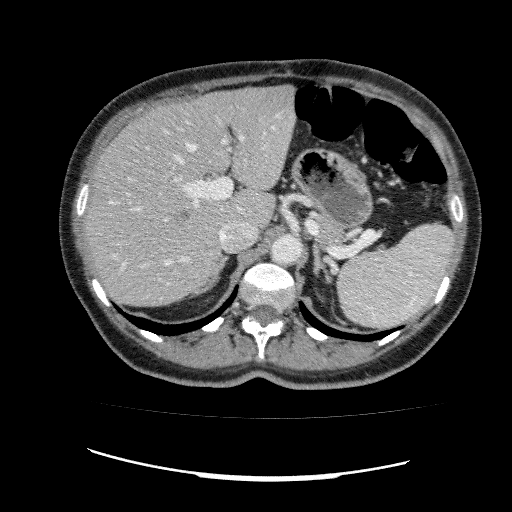

CT slice. Abdomen. 512x512.

Liver lesion — rect(176, 208, 189, 223).
Liver — rect(82, 85, 295, 306).